Image width 458 mm. Slice 50/107. 512x512 px. CT image.

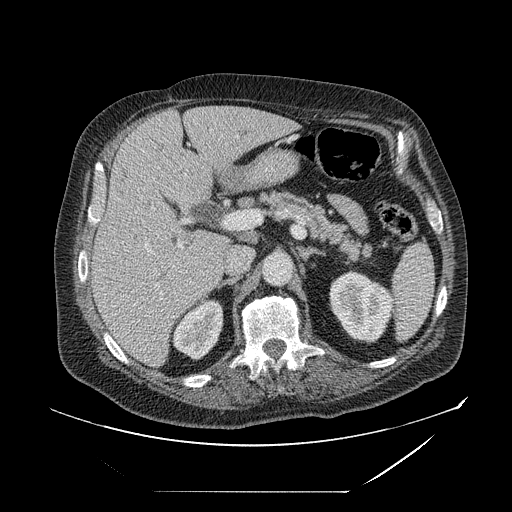 {
  "pancreas": [
    "box=[258, 190, 373, 262]"
  ]
}